240x240 px, Slice index 94, Brain
FLAIR MRI.
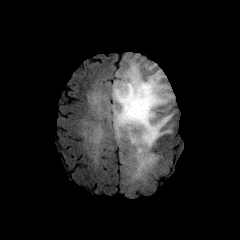
T1-weighted MR.
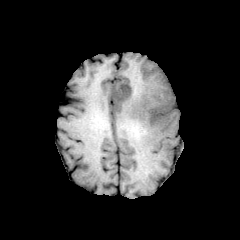
Post-contrast T1-weighted MRI.
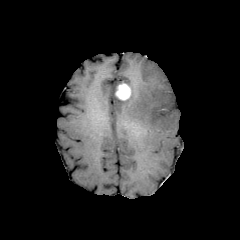
T2-weighted MRI.
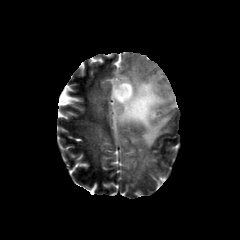
Segmented structures:
- enhancing tumor: left=115, top=82, right=131, bottom=100
- edema: left=108, top=60, right=173, bottom=174
- non-enhancing tumor core: left=141, top=96, right=149, bottom=110; left=112, top=70, right=142, bottom=121; left=119, top=122, right=144, bottom=137; left=150, top=106, right=157, bottom=117